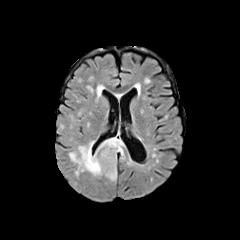
FLAIR MR.
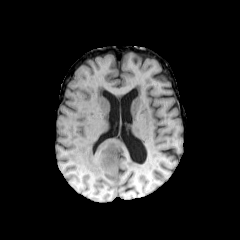
T1-weighted MRI of the same slice.
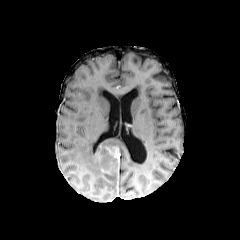
Same slice, post-contrast T1-weighted MRI.
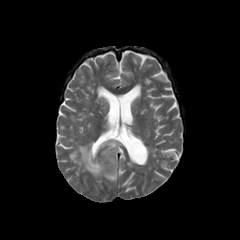
T2-weighted magnetic resonance of the same slice.
The enhancing tumor is located at <box>107,147,120,171</box>. The non-enhancing tumor core is at <box>96,144,118,174</box>. The edema appears at <box>69,136,125,181</box>.